Slice 85 of 155
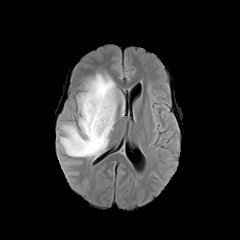
FLAIR MRI.
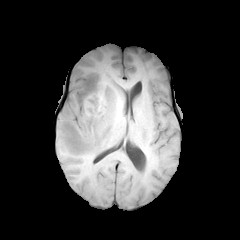
Same slice, T1-weighted MR.
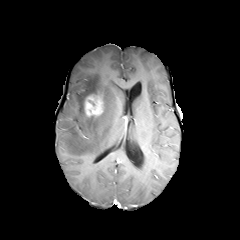
Post-contrast T1-weighted magnetic resonance.
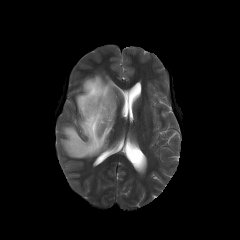
T2-weighted MRI of the same slice.
The enhancing tumor is located at (x1=86, y1=100, x2=102, y2=115). 2 edema regions appear at (x1=121, y1=95, x2=124, y2=116), (x1=59, y1=73, x2=117, y2=160). The non-enhancing tumor core is at (x1=88, y1=94, x2=104, y2=110).